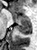
Image size 37x50. Magnetic resonance. Posterior hippocampus: bounding box region(15, 24, 31, 34).
Anterior hippocampus: bounding box region(11, 13, 30, 23).